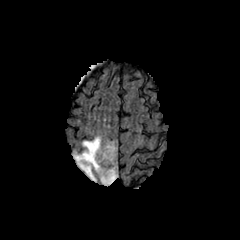
FLAIR MR.
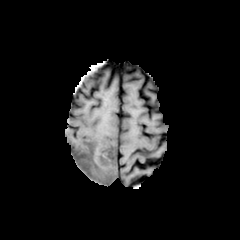
T1-weighted magnetic resonance.
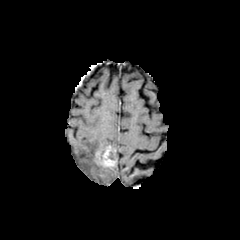
Post-contrast T1-weighted MR.
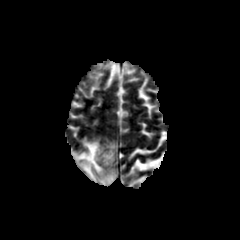
T2-weighted MRI.
The edema is bounded by [73,136,117,185]. The enhancing tumor is at [95,144,116,179].